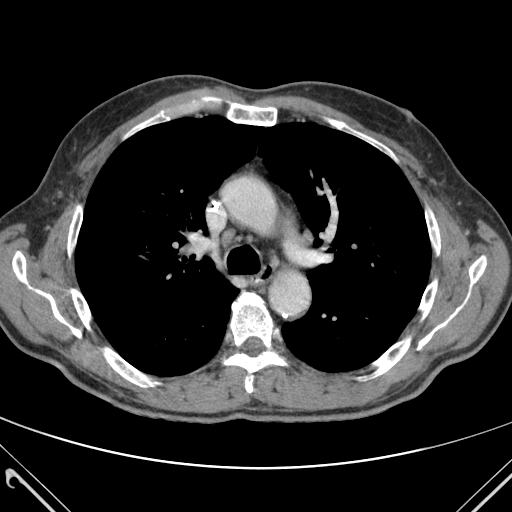
Computed tomography.
lung: (75, 116, 430, 376) | bone: (71, 289, 90, 328), (128, 111, 169, 134), (417, 300, 466, 349), (12, 251, 81, 337), (373, 338, 410, 376), (329, 119, 394, 156), (231, 293, 277, 347), (68, 206, 82, 255), (203, 97, 277, 125), (223, 351, 286, 392), (425, 210, 440, 254), (420, 280, 437, 318), (469, 256, 486, 286), (104, 348, 158, 386)